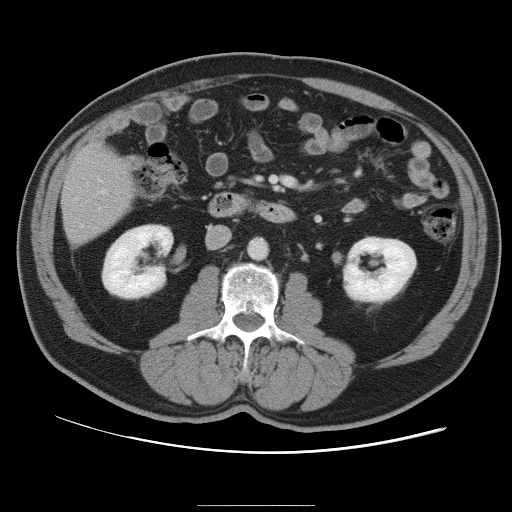
Abdomen; CT slice
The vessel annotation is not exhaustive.
2 hepatic vessel regions are bounded by 80,225,82,226; 97,189,106,193.